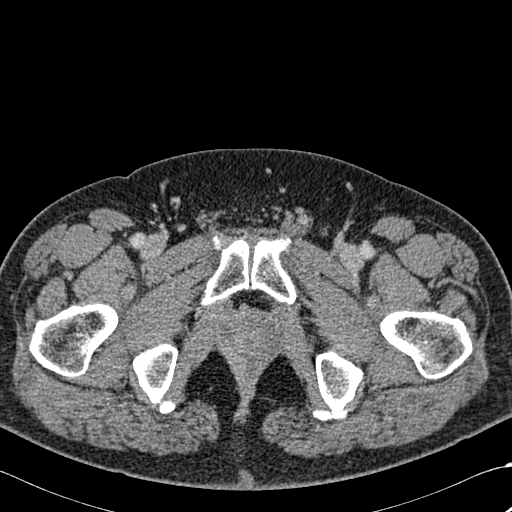

CT
6 bone regions are bounded by {"x1": 29, "y1": 303, "x2": 117, "y2": 376}, {"x1": 203, "y1": 239, "x2": 296, "y2": 304}, {"x1": 315, "y1": 351, "x2": 362, "y2": 419}, {"x1": 133, "y1": 344, "x2": 177, "y2": 412}, {"x1": 214, "y1": 237, "x2": 220, "y2": 248}, {"x1": 380, "y1": 310, "x2": 472, "y2": 378}.